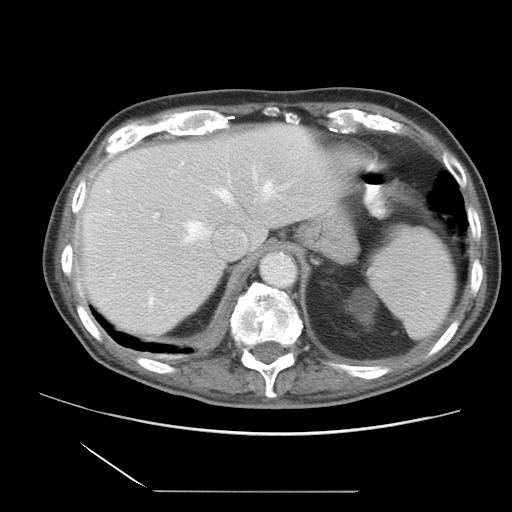

CT scan slice; Liver
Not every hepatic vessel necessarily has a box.
Segmented structures:
- hepatic vessel: bbox=[253, 168, 257, 178]; bbox=[225, 206, 230, 206]; bbox=[263, 182, 276, 198]; bbox=[153, 213, 158, 219]; bbox=[148, 289, 155, 310]; bbox=[213, 189, 231, 202]; bbox=[238, 232, 246, 241]; bbox=[182, 219, 219, 243]